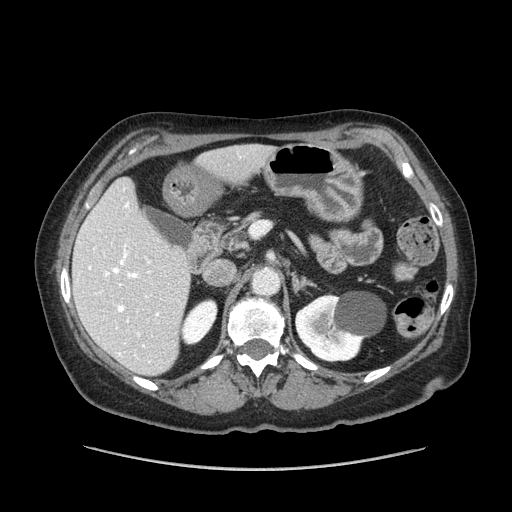

Image size 512x512; Abdomen; CT slice
{
  "pancreas": [
    "left=221, top=213, right=261, bottom=253"
  ]
}